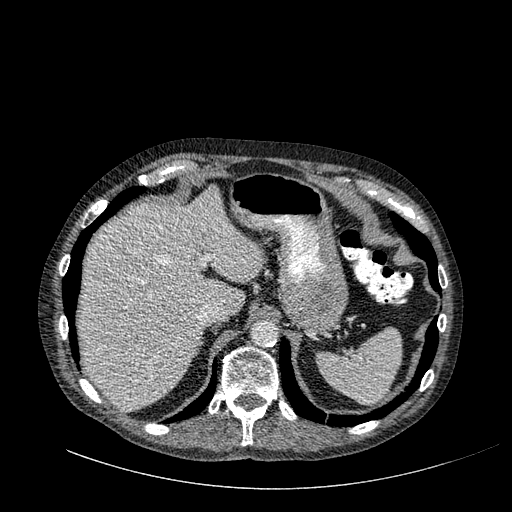
Liver; 512x512 px; CT

liver: x1=78 y1=186 x2=261 y2=409